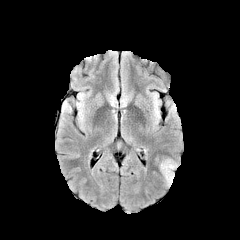
FLAIR MR image.
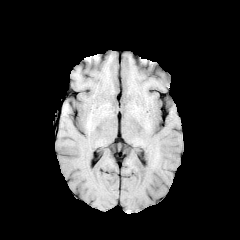
T1-weighted MR.
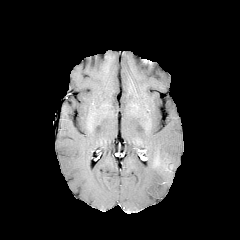
Post-contrast T1-weighted MR image.
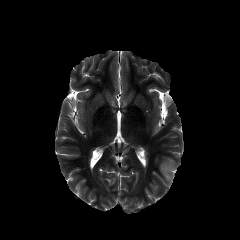
Same slice, T2-weighted magnetic resonance.
Head
<segmentation>
  <edema>(160, 158, 176, 184)</edema>
</segmentation>